CT 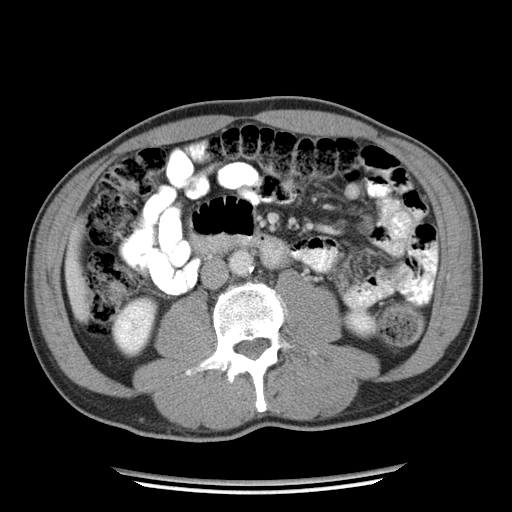

Pancreas = {"x1": 197, "y1": 239, "x2": 239, "y2": 251}.